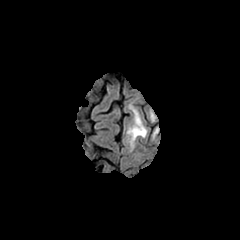
FLAIR magnetic resonance.
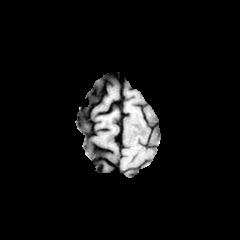
T1-weighted MRI.
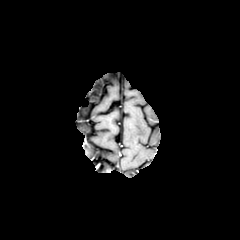
Post-contrast T1-weighted MRI.
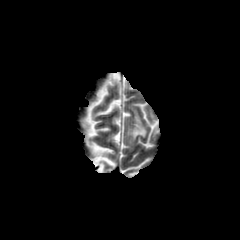
T2-weighted MR of the same slice.
240x240
Edema at (left=127, top=109, right=158, bottom=145), (left=149, top=112, right=156, bottom=123).